CT slice, Slice 501/547, 512x512 px
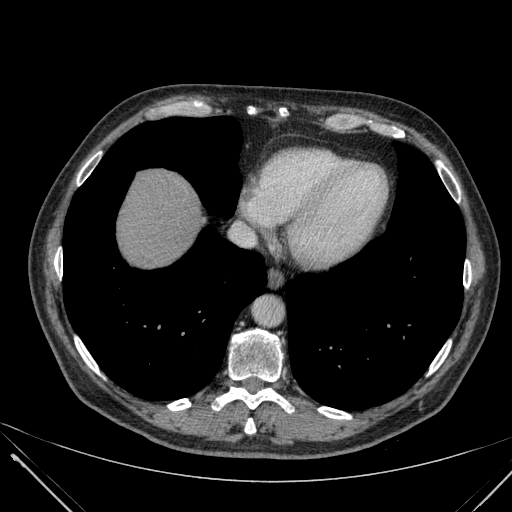
Liver at {"x1": 119, "y1": 170, "x2": 205, "y2": 266}.